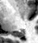

Medial temporal lobe, MRI
- posterior hippocampus: x1=14, y1=31, x2=23, y2=37